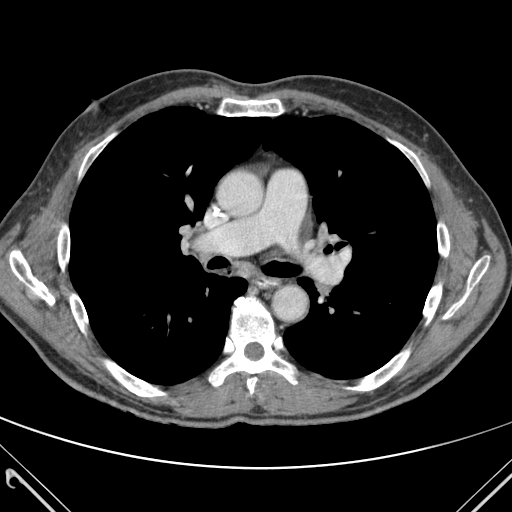

CT, Image size 512x512
<segmentation>
  <bone>(x1=80, y1=134, x2=113, y2=174), (x1=247, y1=377, x2=256, y2=393), (x1=348, y1=351, x2=409, y2=390), (x1=58, y1=226, x2=69, y2=269), (x1=217, y1=98, x2=286, y2=116), (x1=10, y1=251, x2=54, y2=304), (x1=70, y1=294, x2=87, y2=331), (x1=443, y1=256, x2=489, y2=318), (x1=209, y1=297, x2=296, y2=385), (x1=106, y1=361, x2=164, y2=396), (x1=423, y1=285, x2=441, y2=323), (x1=392, y1=141, x2=427, y2=178), (x1=437, y1=224, x2=449, y2=256)</bone>
  <lung>(x1=69, y1=107, x2=437, y2=384)</lung>
</segmentation>